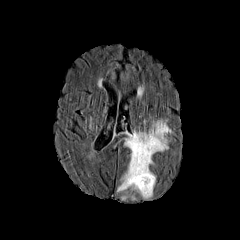
FLAIR MR.
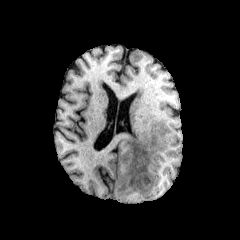
T1-weighted magnetic resonance.
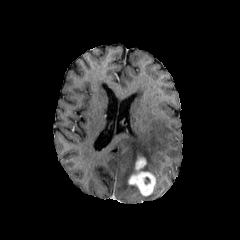
Post-contrast T1-weighted MR image.
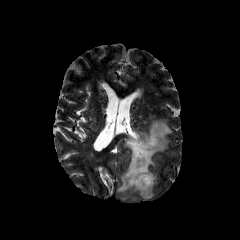
T2-weighted MRI of the same slice.
Image size 240x240
Enhancing tumor = box=[128, 158, 155, 196].
Edema = box=[116, 119, 173, 200].